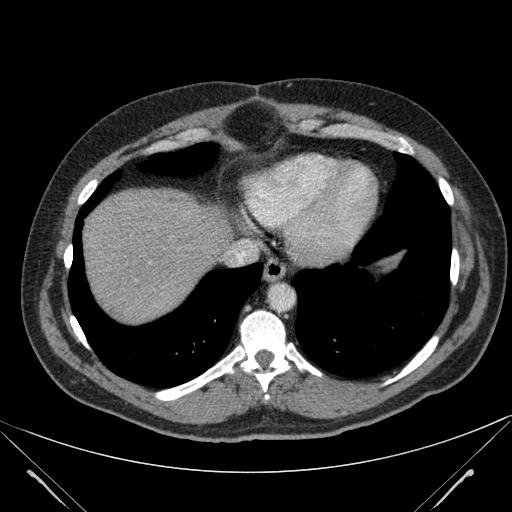

CT slice

Liver — (left=83, top=189, right=234, bottom=323).